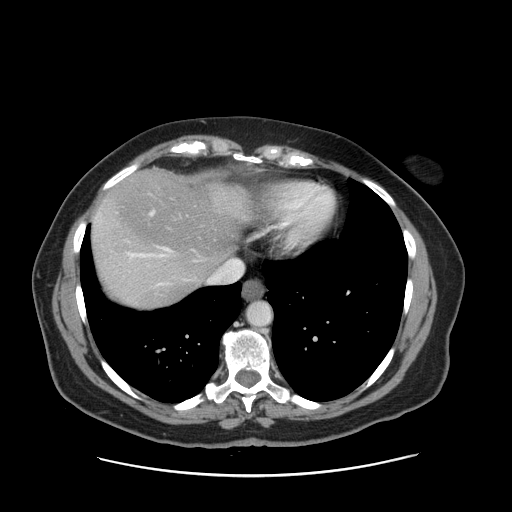
CT slice | Image size 512x512
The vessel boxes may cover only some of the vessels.
Hepatic vessel: bounding box {"x1": 159, "y1": 283, "x2": 162, "y2": 284}, {"x1": 150, "y1": 210, "x2": 154, "y2": 215}.